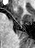
MRI slice. Hippocampus. * anterior hippocampus: [15, 7, 17, 8]